Computed tomography

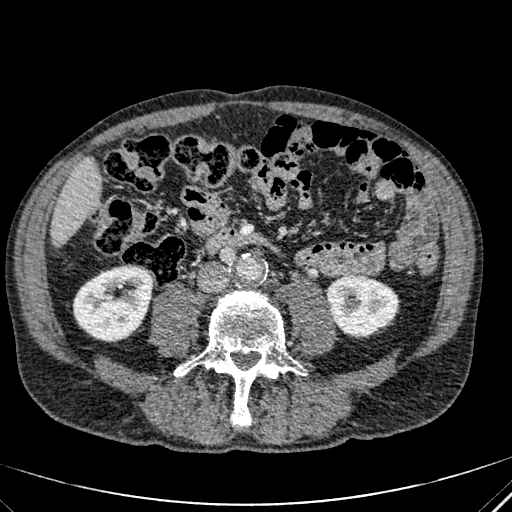
Segmented structures:
* liver: region(52, 159, 100, 243)
* kidney: region(328, 276, 397, 335); region(74, 267, 151, 340)